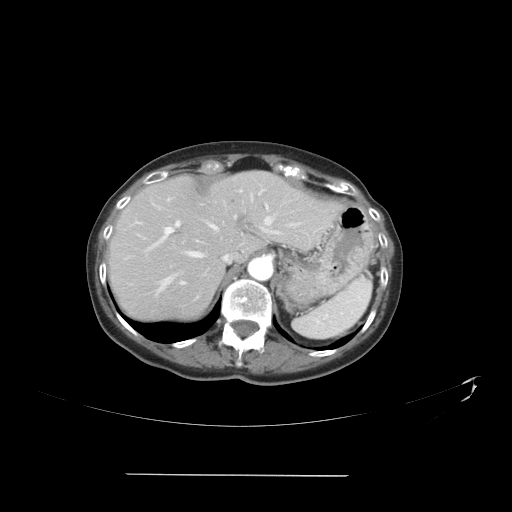
Abdomen. CT scan slice.
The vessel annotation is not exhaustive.
<segmentation>
  <hepatic_vessel><bbox>265, 217, 271, 223</bbox>, <bbox>180, 281, 185, 284</bbox>, <bbox>167, 197, 171, 200</bbox>, <bbox>291, 223, 299, 225</bbox>, <bbox>265, 205, 268, 209</bbox>, <bbox>250, 194, 252, 200</bbox>, <bbox>239, 190, 242, 192</bbox>, <bbox>234, 215, 236, 217</bbox>, <bbox>260, 227, 280, 234</bbox>, <bbox>258, 189, 263, 194</bbox>, <bbox>209, 223, 217, 229</bbox>, <bbox>196, 240, 197, 241</bbox>, <bbox>150, 221, 179, 247</bbox>, <bbox>188, 252, 201, 256</bbox></hepatic_vessel>
</segmentation>